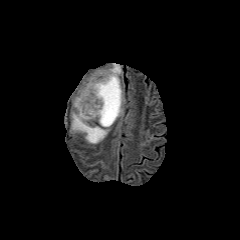
FLAIR MRI.
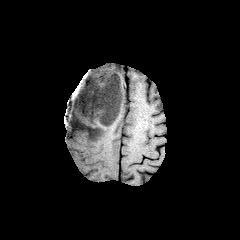
T1-weighted MRI.
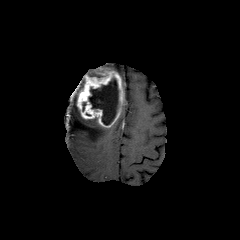
Same slice, post-contrast T1-weighted MR image.
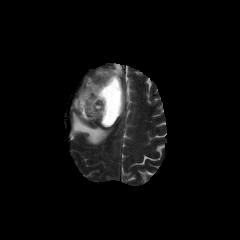
T2-weighted MRI of the same slice.
240x240
The non-enhancing tumor core appears at box(89, 79, 118, 125). 2 edema regions are bounded by box(111, 63, 122, 76); box(70, 97, 110, 144). The enhancing tumor appears at box(75, 69, 127, 127).